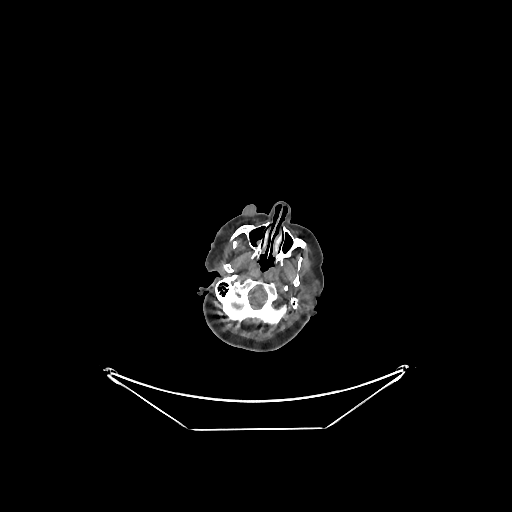
Head | CT
brain: 248:284:267:309